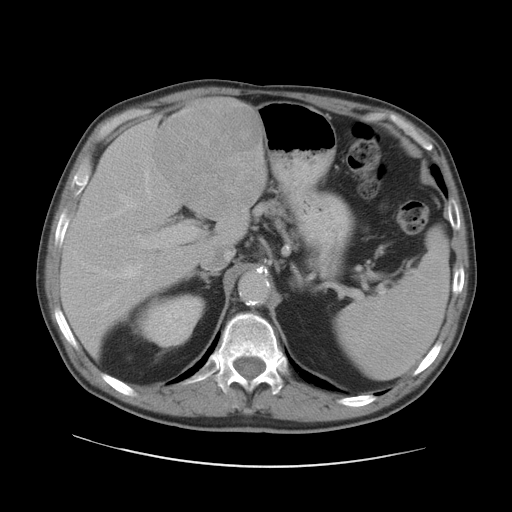

CT image, Image size 512x512, Liver
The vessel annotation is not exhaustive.
14 hepatic vessel regions are bounded by 164:200:165:201, 150:257:152:262, 103:217:106:219, 97:302:109:308, 87:265:88:266, 144:171:148:182, 133:224:197:250, 87:279:96:281, 147:196:151:201, 146:189:149:192, 112:189:139:217, 75:257:77:261, 82:262:84:264, 101:264:140:278. The liver tumor is bounded by 152:103:266:218.